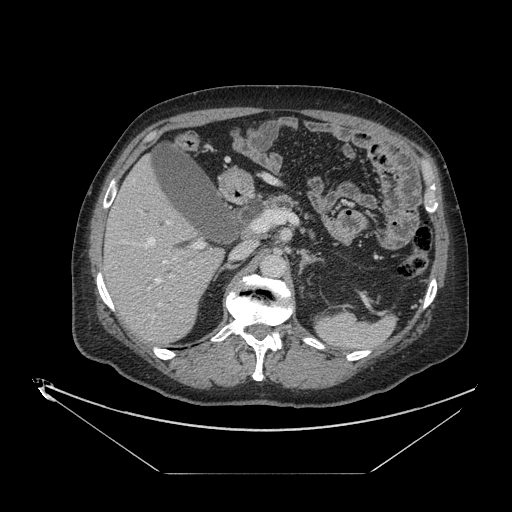

CT slice.
The pancreas lies within (269, 194, 297, 211).